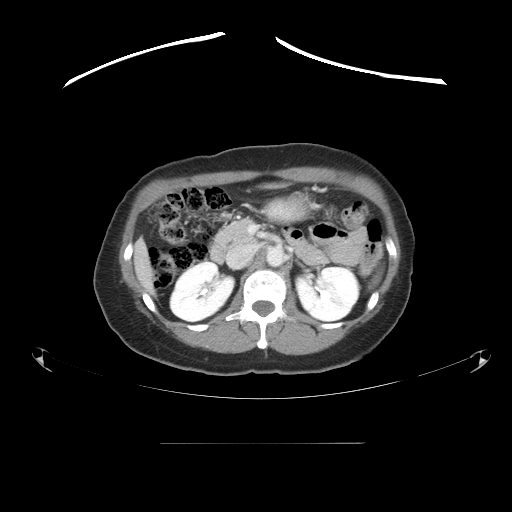 Computed tomography
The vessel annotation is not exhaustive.
Hepatic vessel — bbox=[249, 230, 253, 232]; bbox=[228, 251, 254, 266].